512x512 px; CT scan slice; Liver 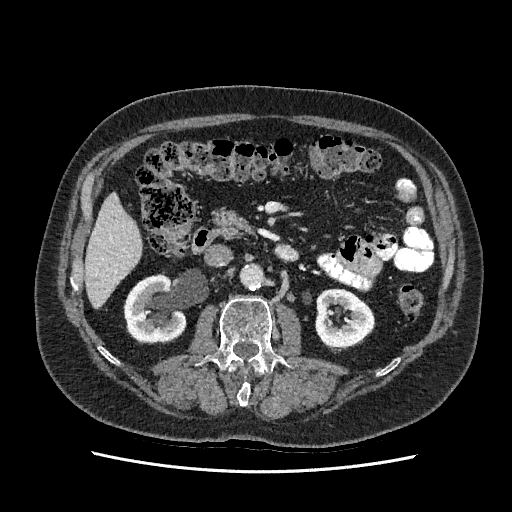
<segmentation>
  <kidney><box>125,276,185,341</box>, <box>316,290,373,346</box></kidney>
  <liver><box>85,192,141,308</box></liver>
</segmentation>